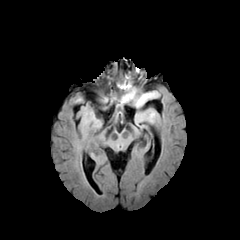
FLAIR MR.
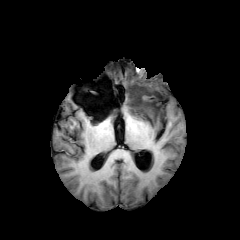
T1-weighted MR image.
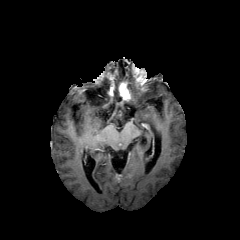
Post-contrast T1-weighted MR.
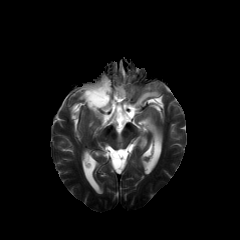
T2-weighted MR image of the same slice.
Brain.
Non-enhancing tumor core: bbox=[98, 87, 118, 106]; bbox=[121, 71, 143, 105].
Enhancing tumor: bbox=[120, 81, 133, 103].
Edema: bbox=[132, 90, 161, 130].